CT slice, Liver

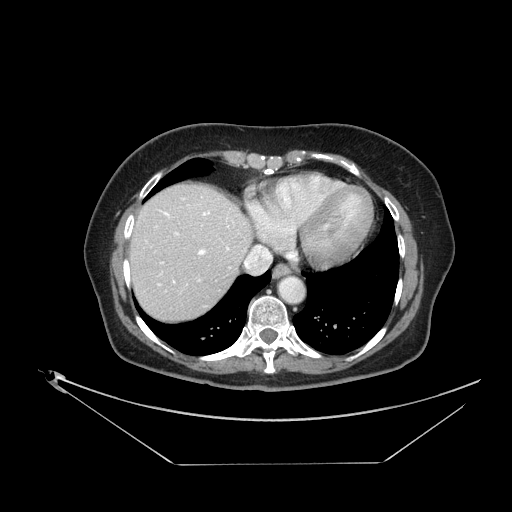 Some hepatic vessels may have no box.
hepatic vessel: 198:248:206:255, 239:246:246:256, 173:281:174:282, 202:210:209:216, 244:246:270:273, 157:283:160:285, 226:246:229:250, 160:211:170:217, 174:232:178:235